Slice index 496, CT 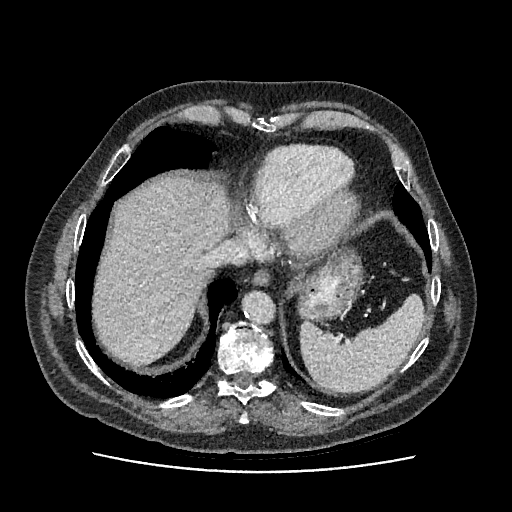 The liver is located at bbox(93, 179, 230, 363).